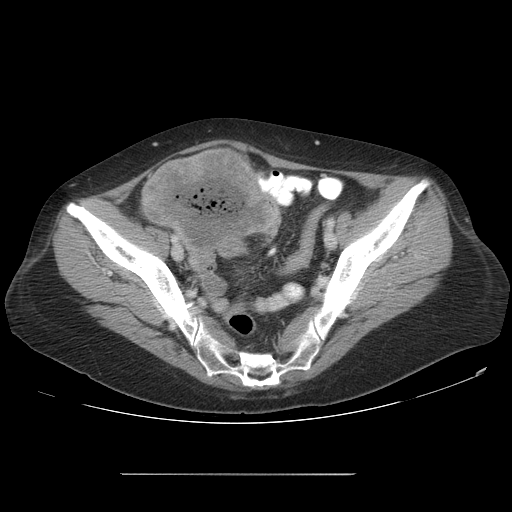
Image size 512x512 | CT image

Annotated regions:
- colon tumor: (141, 150, 279, 270)